CT slice | Field of view 400 mm wide, 0.80 mm slice spacing

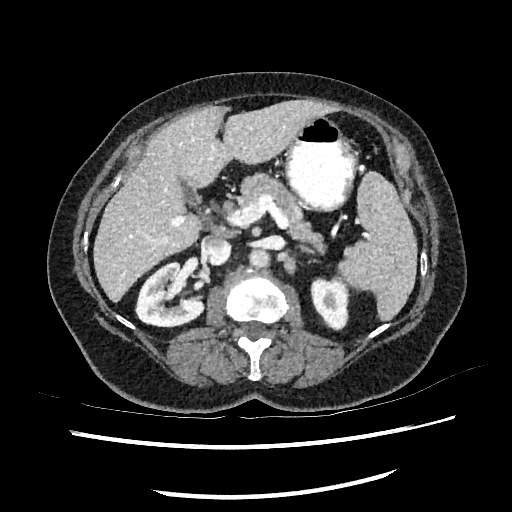

{
  "liver": [
    "(left=94, top=100, right=329, bottom=302)"
  ],
  "liver_lesion": [
    "(left=101, top=242, right=111, bottom=253)"
  ],
  "kidney": [
    "(left=136, top=263, right=202, bottom=326)",
    "(left=312, top=280, right=346, bottom=328)"
  ]
}